Computed tomography | Slice 507/630 | Field of view 330 mm wide, 0.70 mm slice spacing

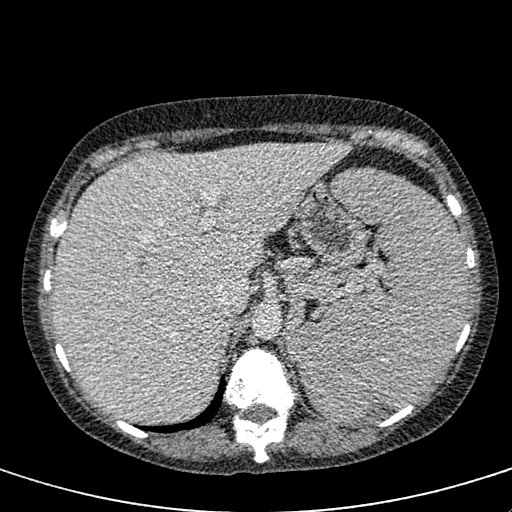

• liver: (53, 144, 350, 421)